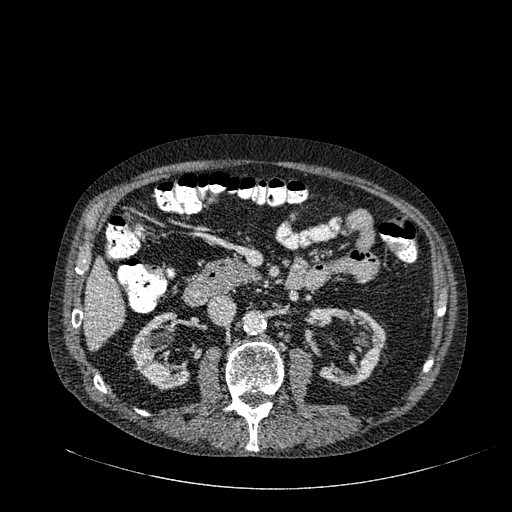 Abdomen; Image size 512x512; CT
Kidney: region(191, 317, 204, 328); region(319, 309, 385, 386); region(129, 312, 189, 389).
Liver: region(85, 256, 125, 350).